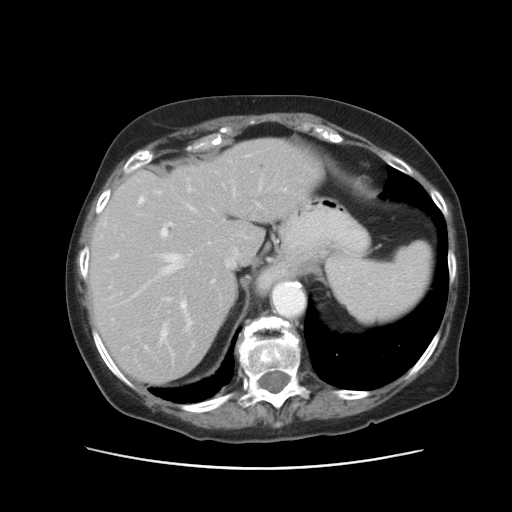

CT scan slice. Abdomen.
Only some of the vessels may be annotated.
[15/20] hepatic vessel: rect(225, 249, 237, 266); rect(137, 197, 144, 204); rect(143, 345, 147, 349); rect(180, 301, 191, 330); rect(253, 201, 259, 206); rect(120, 301, 125, 303); rect(159, 324, 167, 346); rect(281, 188, 285, 192); rect(211, 280, 213, 282); rect(187, 205, 194, 211); rect(160, 223, 170, 236); rect(129, 282, 149, 299); rect(258, 178, 261, 189); rect(154, 191, 160, 194); rect(160, 254, 182, 274)